Slice 23 of 33 | 38x48 | Magnetic resonance 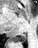 posterior hippocampus: bbox=[14, 33, 26, 41]